Slice 23/85. Computed tomography. 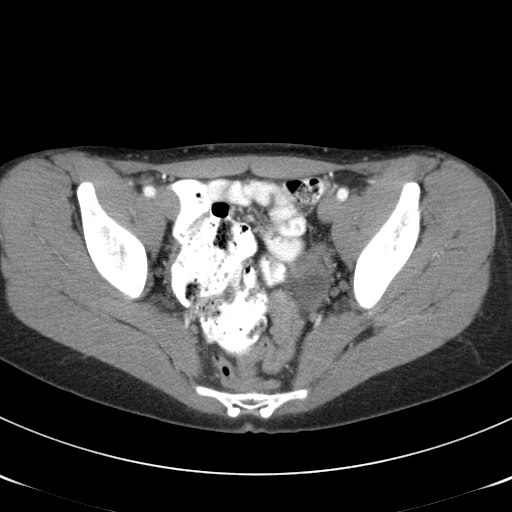
Colon tumor at box(270, 291, 303, 342); box(291, 246, 334, 278).